Head.
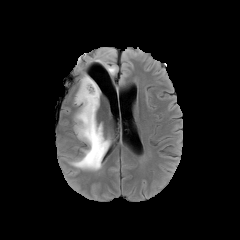
FLAIR MR image.
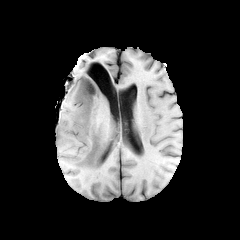
T1-weighted MR image of the same slice.
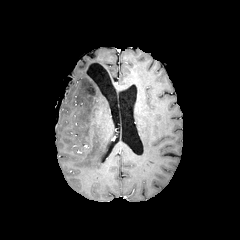
Post-contrast T1-weighted magnetic resonance.
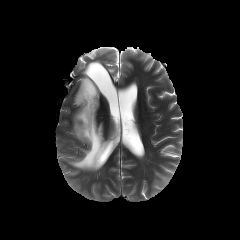
T2-weighted MRI.
• edema: 70 74 110 170, 96 56 116 76